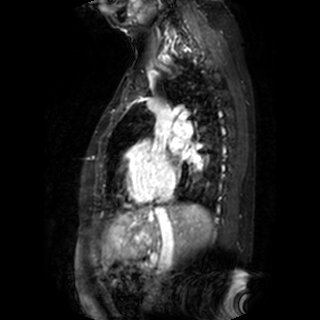 Heart | MR image | Image size 320x320

Left atrium at region(194, 156, 202, 164); region(169, 139, 182, 152).